512x512 px, Chest, Computed tomography 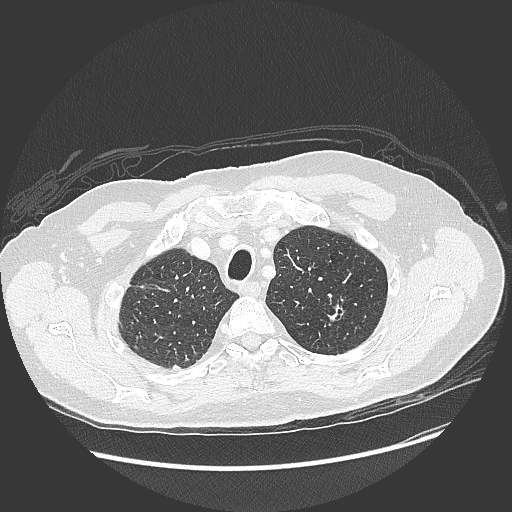
The lung tumor lies within [x1=132, y1=284, x2=145, y2=291].